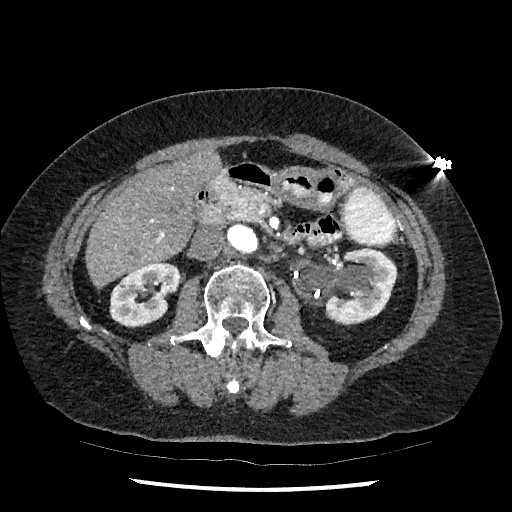

Abdomen. CT slice. Image size 512x512. liver: (86,150,221,288) | kidney: (331,255,342,269), (326,249,396,323), (110,262,179,326)